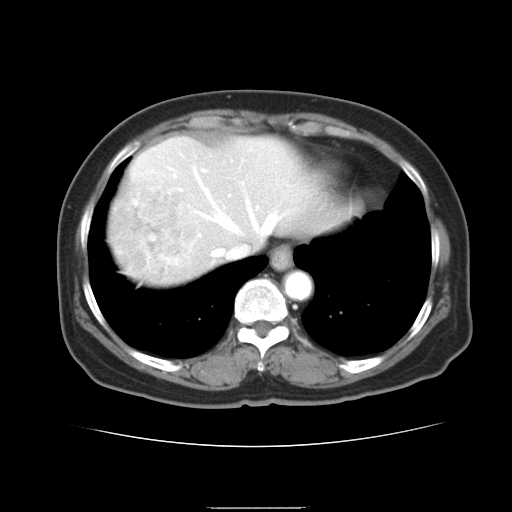

Abdomen. CT scan slice. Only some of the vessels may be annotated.
- hepatic vessel: bbox=[245, 200, 279, 234]; bbox=[179, 189, 180, 190]; bbox=[212, 246, 246, 257]; bbox=[193, 169, 208, 196]; bbox=[197, 212, 236, 231]; bbox=[201, 169, 205, 171]; bbox=[228, 195, 229, 196]; bbox=[240, 182, 242, 184]; bbox=[175, 261, 176, 263]
- liver tumor: bbox=[111, 184, 196, 282]